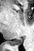

Medial temporal lobe; MRI
The posterior hippocampus appears at (x1=7, y1=37, x2=22, y2=44).